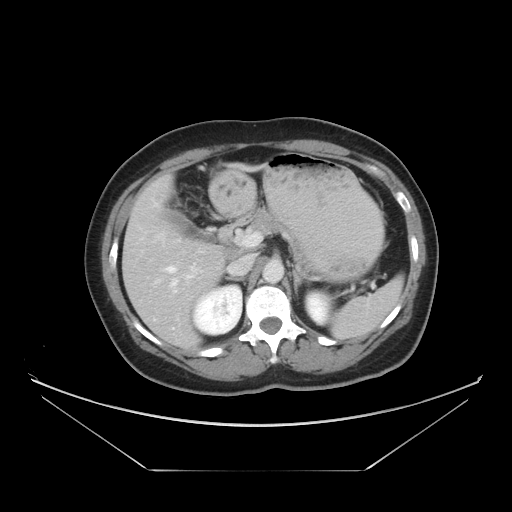 CT
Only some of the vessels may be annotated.
<segmentation>
  <hepatic_vessel>[187, 275, 190, 277]</hepatic_vessel>
</segmentation>